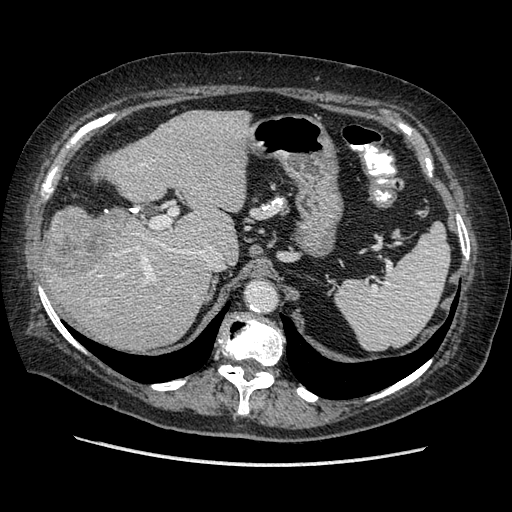 Abdomen. Computed tomography.

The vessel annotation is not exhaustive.
- hepatic vessel: 142 258 152 277, 134 246 138 249, 151 202 177 227
- liver tumor: 46 211 117 273